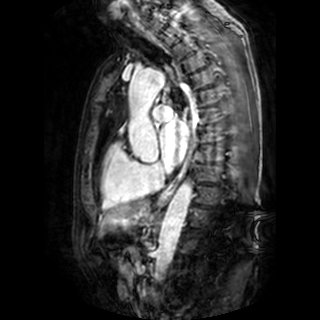 MRI
left_atrium:
  - (x1=160, y1=119, x2=189, y2=165)